CT 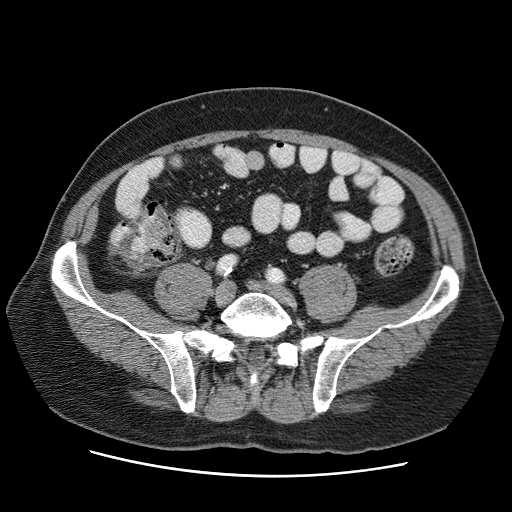

The colon tumor is bounded by 144,220,171,252.